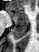 Magnetic resonance | Medial temporal lobe

anterior_hippocampus:
  - [x1=7, y1=9, x2=27, y2=21]
posterior_hippocampus:
  - [x1=12, y1=22, x2=27, y2=40]